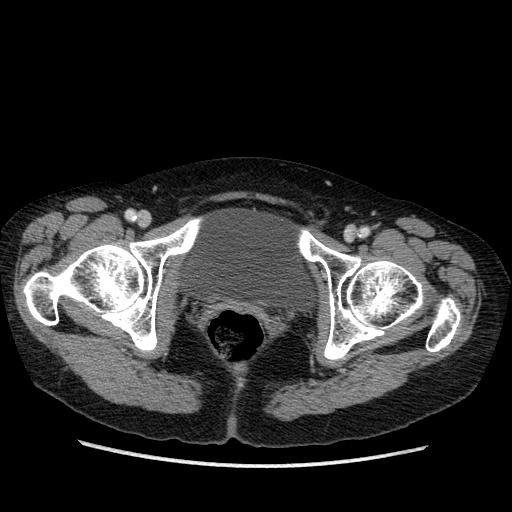 Lower abdomen; CT image

Urinary bladder at box(177, 207, 319, 319).